FLAIR magnetic resonance.
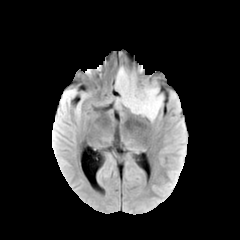
T1-weighted MR.
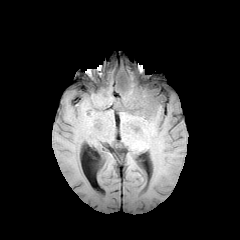
Post-contrast T1-weighted magnetic resonance.
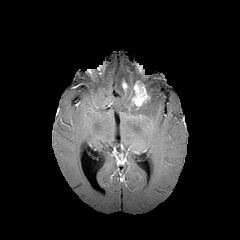
T2-weighted MRI.
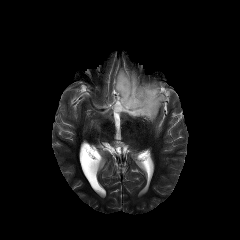
Enhancing tumor: bounding box rect(121, 80, 150, 109).
Non-enhancing tumor core: bounding box rect(128, 85, 153, 116); rect(114, 76, 140, 109).
Edema: bounding box rect(142, 84, 163, 121); rect(115, 68, 143, 88).